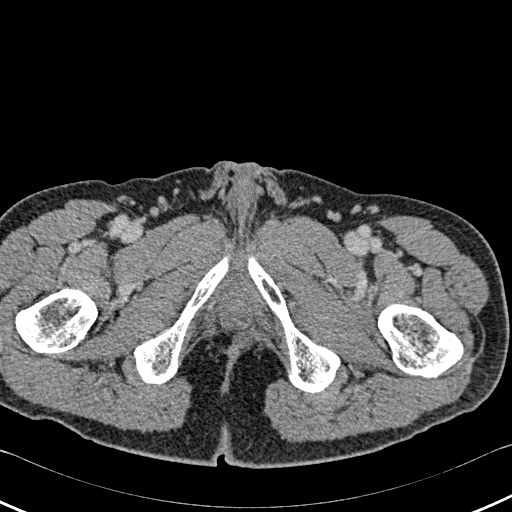

CT.
Annotated regions:
* bone: [378,304,462,377], [248,255,339,392], [134,256,228,383], [16,289,97,352]